Computed tomography; Thorax; Slice index 140

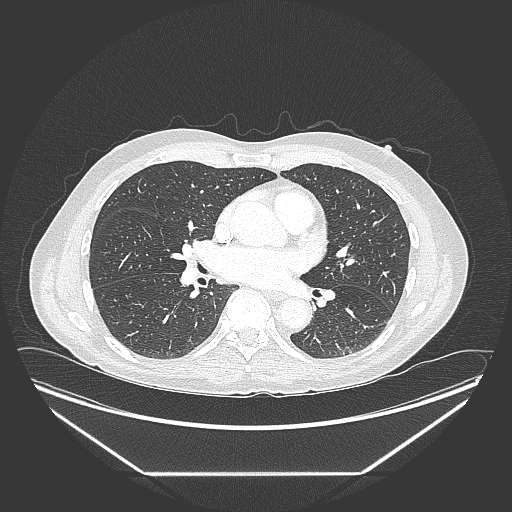 Lung tumor — x1=341 y1=346 x2=351 y2=354.